Liver | Computed tomography | Slice 517/826 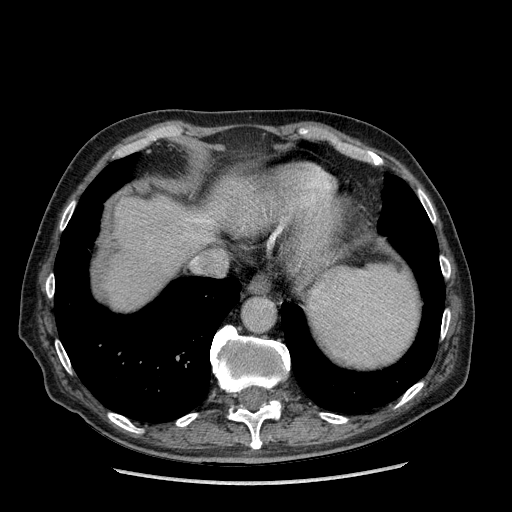
The liver is bounded by rect(105, 174, 240, 309).